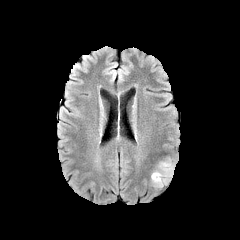
FLAIR MR image.
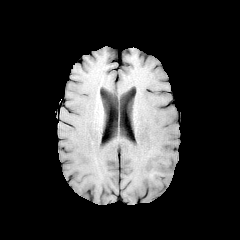
T1-weighted MR.
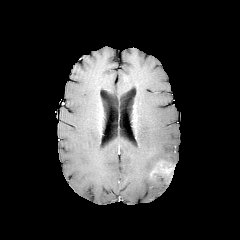
Post-contrast T1-weighted MRI.
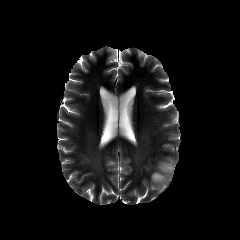
T2-weighted magnetic resonance.
Brain
Findings:
- enhancing tumor: {"x1": 161, "y1": 165, "x2": 174, "y2": 174}
- edema: {"x1": 151, "y1": 157, "x2": 175, "y2": 187}